Field of view 240 mm wide, 1.00 mm slice spacing. Slice 61/155. Brain.
FLAIR magnetic resonance.
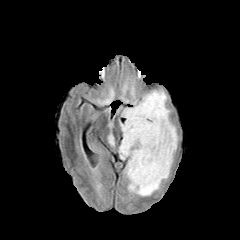
T1-weighted MR image.
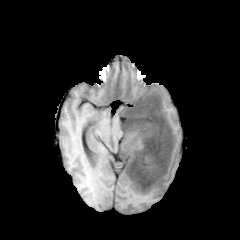
Post-contrast T1-weighted MRI.
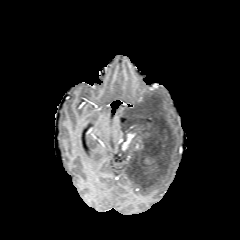
T2-weighted MR.
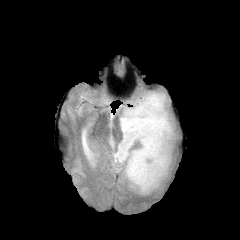
<segmentation>
  <non-enhancing_tumor_core>box=[119, 93, 171, 194]</non-enhancing_tumor_core>
  <enhancing_tumor>box=[122, 132, 136, 150]</enhancing_tumor>
  <edema>box=[122, 158, 134, 192]; box=[135, 89, 177, 195]; box=[130, 136, 142, 151]; box=[131, 92, 151, 107]</edema>
</segmentation>